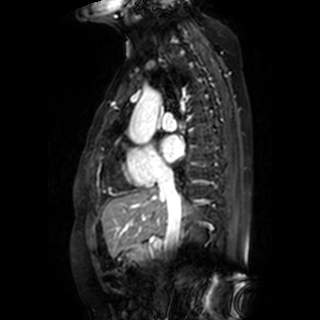

MRI slice

Left atrium = region(160, 135, 182, 162).